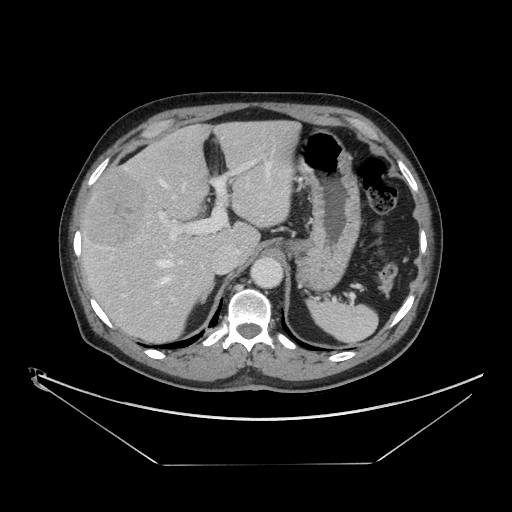

Liver; CT

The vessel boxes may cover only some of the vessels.
11 hepatic vessel regions are bounded by 160 181 167 186, 170 230 176 239, 158 260 172 267, 266 162 271 177, 231 160 255 173, 159 212 165 220, 174 196 175 197, 179 261 181 263, 161 277 170 283, 154 302 157 303, 97 246 100 247. The liver tumor is bounded by 83 168 149 247.